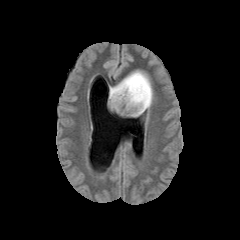
FLAIR MR image.
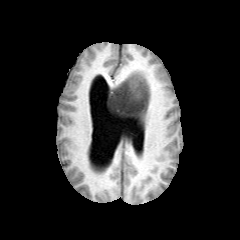
T1-weighted MRI.
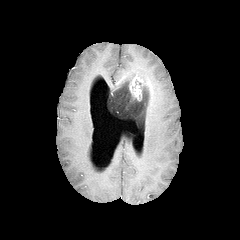
Post-contrast T1-weighted MR image.
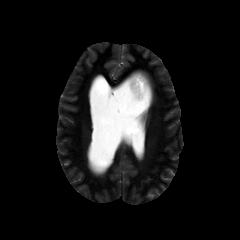
T2-weighted magnetic resonance.
240x240 px.
enhancing tumor: 127 72 150 101 | edema: 109 68 157 112 | non-enhancing tumor core: 107 81 149 120